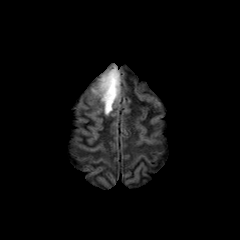
FLAIR MRI.
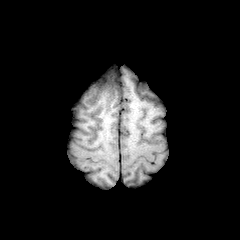
T1-weighted MRI.
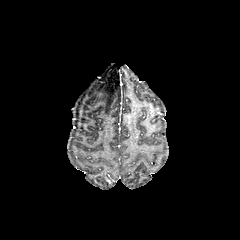
Post-contrast T1-weighted magnetic resonance of the same slice.
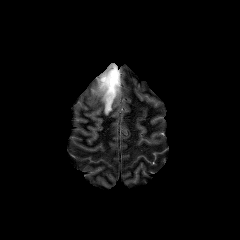
T2-weighted MR image of the same slice.
Head, 240x240
Annotated regions:
- edema: (x1=91, y1=64, x2=122, y2=115)